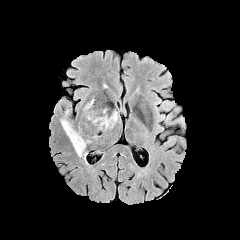
FLAIR MR.
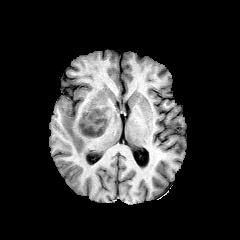
T1-weighted magnetic resonance.
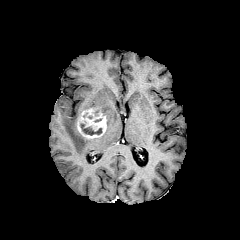
Same slice, post-contrast T1-weighted MRI.
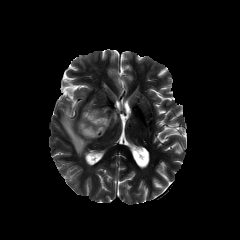
Same slice, T2-weighted MR image.
Head
3 edema regions are located at (x1=83, y1=99, x2=94, y2=109), (x1=60, y1=109, x2=91, y2=160), (x1=106, y1=109, x2=119, y2=128). The enhancing tumor is at (x1=77, y1=108, x2=106, y2=138). The non-enhancing tumor core is at (x1=80, y1=122, x2=102, y2=135).